Field of view 240 mm wide, 1.00 mm slice spacing, 240x240, Brain
FLAIR MR image.
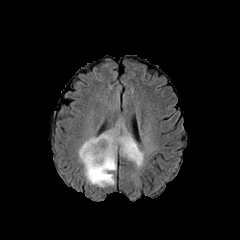
T1-weighted MR image.
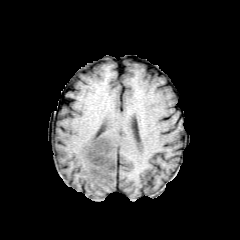
Post-contrast T1-weighted MRI.
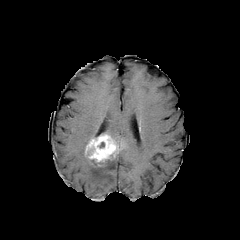
T2-weighted MRI.
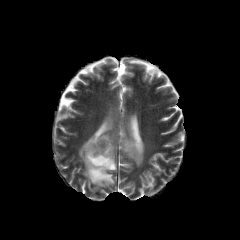
Segmented structures:
* enhancing tumor: bbox=[85, 133, 125, 166]
* edema: bbox=[102, 116, 144, 167]; bbox=[78, 134, 116, 187]